CT slice; Field of view 700 mm wide, 3.27 mm slice spacing; Abdomen

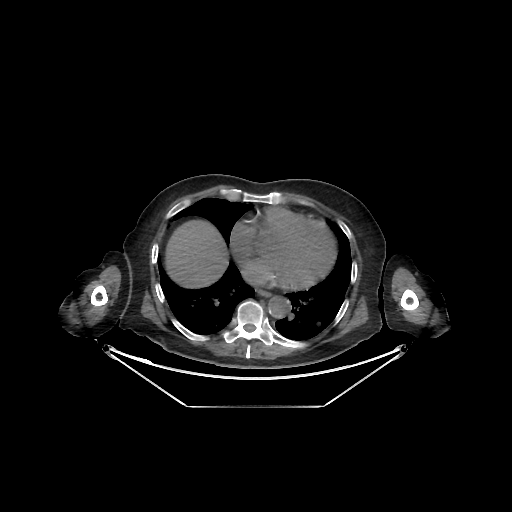
Segmented structures:
• liver: (left=166, top=221, right=228, bottom=287)
• lung: (left=173, top=198, right=253, bottom=245), (left=158, top=257, right=255, bottom=334), (left=275, top=219, right=351, bottom=340)
• bone: (left=91, top=285, right=107, bottom=306), (left=400, top=289, right=418, bottom=310), (left=173, top=320, right=207, bottom=340), (left=243, top=193, right=279, bottom=203), (left=351, top=264, right=357, bottom=281), (left=223, top=301, right=304, bottom=347), (left=152, top=244, right=157, bottom=263), (left=155, top=284, right=163, bottom=302), (left=336, top=301, right=348, bottom=322)